CT scan slice 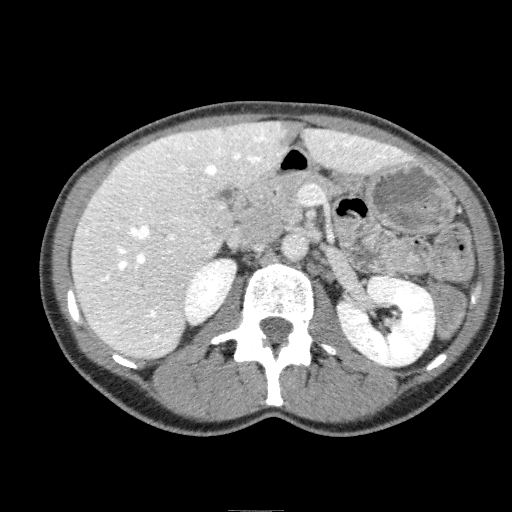

2 kidney regions are located at <box>337,276,434,365</box>, <box>184,259,235,323</box>. 2 focal liver lesion regions appear at <box>197,201,231,239</box>, <box>274,121,307,149</box>. 2 liver regions are located at <box>282,121,410,174</box>, <box>71,120,287,357</box>.